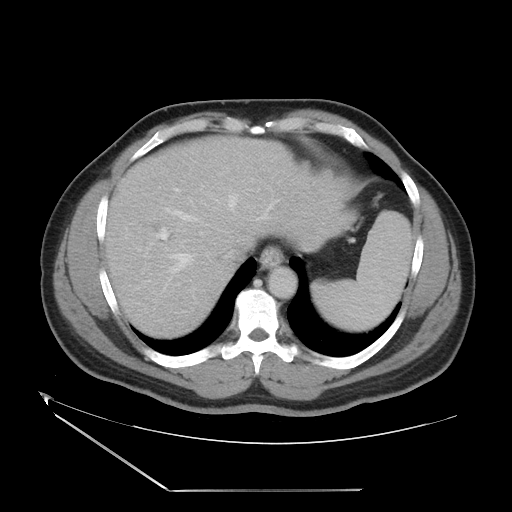
CT scan slice | Abdomen
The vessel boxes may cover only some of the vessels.
hepatic vessel: x1=228, y1=194, x2=237, y2=211; x1=169, y1=253, x2=195, y2=272; x1=215, y1=226, x2=219, y2=229; x1=174, y1=188, x2=180, y2=191; x1=206, y1=254, x2=208, y2=256; x1=236, y1=242, x2=251, y2=256; x1=137, y1=248, x2=139, y2=250; x1=220, y1=230, x2=224, y2=231; x1=165, y1=208, x2=197, y2=220; x1=157, y1=228, x2=167, y2=239; x1=256, y1=200, x2=277, y2=220